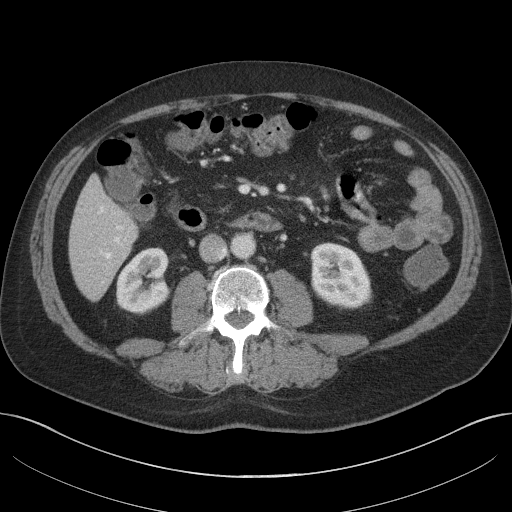
CT scan slice. Image size 512x512.

The liver is located at <bbox>69, 177, 135, 298</bbox>. 2 kidney regions are located at <bbox>312, 244, 368, 306</bbox>, <bbox>117, 249, 167, 311</bbox>.